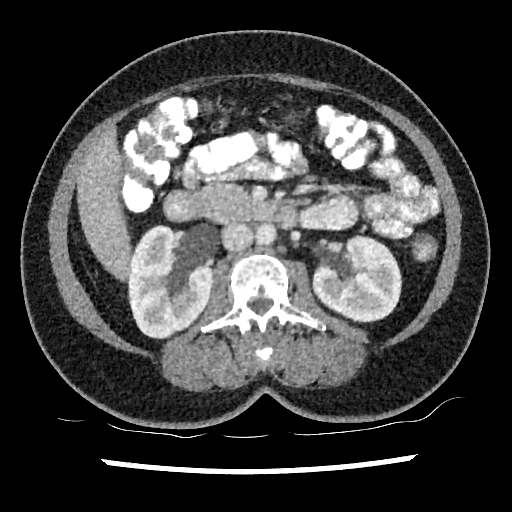
Computed tomography, Liver
Kidney: x1=129, y1=226, x2=211, y2=337; x1=313, y1=237, x2=400, y2=321.
Liver: x1=78, y1=132, x2=130, y2=277.